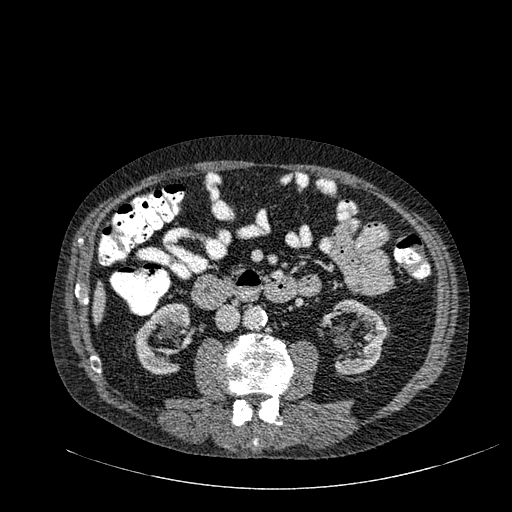
Liver. Computed tomography.

<segmentation>
  <liver>{"x1": 93, "y1": 284, "x2": 103, "y2": 323}</liver>
  <kidney>{"x1": 134, "y1": 303, "x2": 196, "y2": 374}, {"x1": 320, "y1": 301, "x2": 389, "y2": 374}</kidney>
</segmentation>